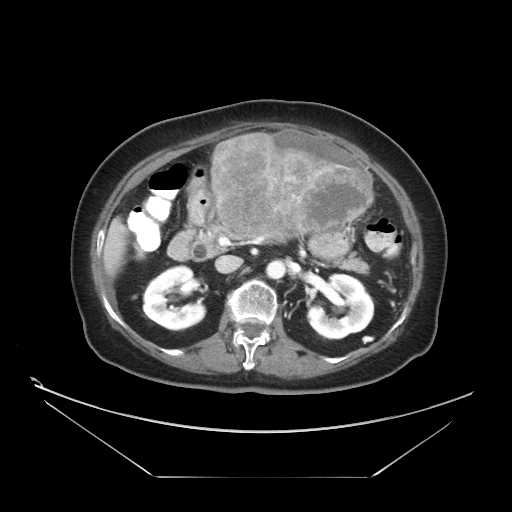 Liver. CT scan slice.

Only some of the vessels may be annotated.
liver_tumor:
  - [210,133,373,239]